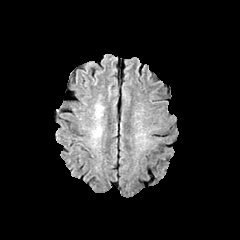
FLAIR MR image.
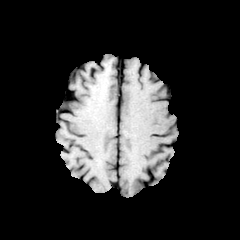
T1-weighted MR of the same slice.
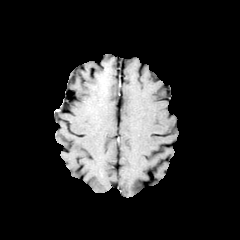
Post-contrast T1-weighted MR image.
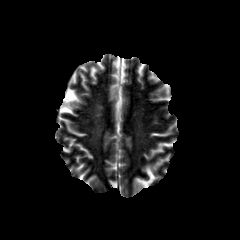
T2-weighted MR.
240x240, Brain
* edema: region(95, 104, 103, 118); region(92, 125, 101, 145)